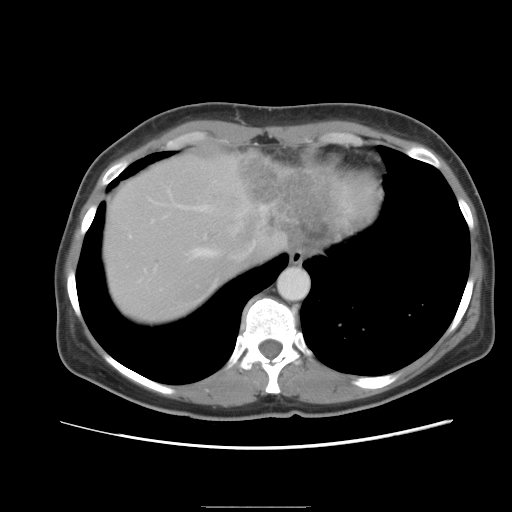
Computed tomography, 512x512, Liver
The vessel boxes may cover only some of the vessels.
liver tumor: (229, 154, 346, 248) | hepatic vessel: (175, 204, 206, 209), (128, 235, 130, 237), (192, 247, 223, 258), (235, 226, 237, 231), (230, 246, 253, 260)